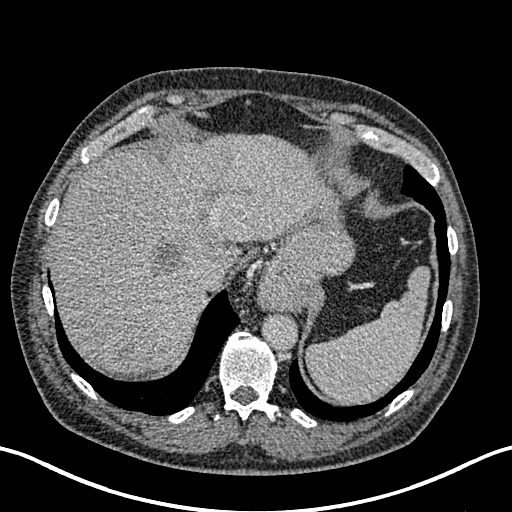 Computed tomography
Annotated regions:
* liver: 51:132:335:372
* focal liver lesion: 148:240:194:277, 114:345:134:364, 193:203:209:224, 208:187:218:199, 198:236:213:253, 180:289:195:298